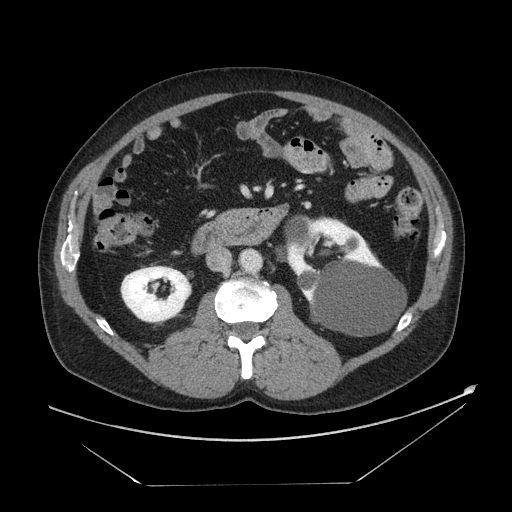
CT image, 512x512
pancreas:
  - 218 209 250 226